FLAIR MR.
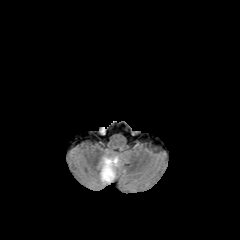
T1-weighted MR image.
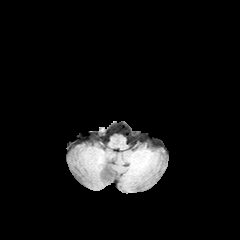
Post-contrast T1-weighted magnetic resonance.
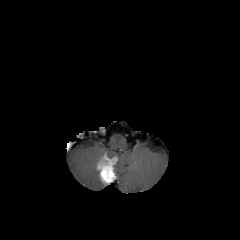
T2-weighted MR image.
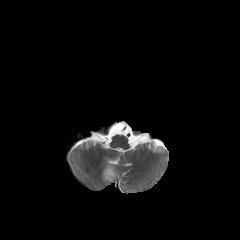
Head
Non-enhancing tumor core — [100, 161, 115, 183].
Edema — [108, 157, 117, 167].
Enhancing tumor — [102, 159, 112, 178].